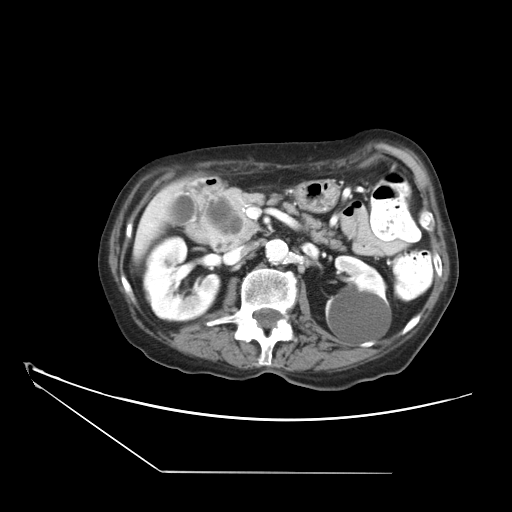 CT scan slice

<segmentation>
  <pancreatic_tumor>(207,197,243,237)</pancreatic_tumor>
  <pancreas>(200,188,345,252)</pancreas>
</segmentation>